Hippocampus | MRI slice 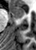

anterior_hippocampus:
  - x1=12, y1=5, x2=25, y2=18